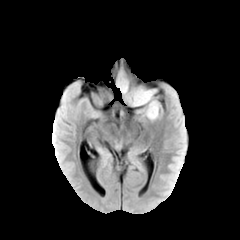
FLAIR MR.
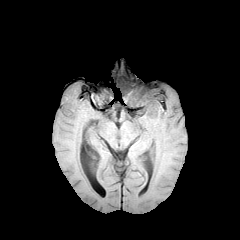
Same slice, T1-weighted MR image.
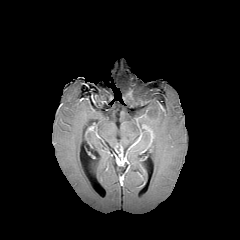
Post-contrast T1-weighted MR.
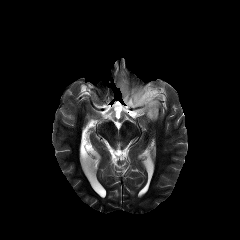
Same slice, T2-weighted MRI.
Brain
Non-enhancing tumor core — 124,89,152,106.
Edema — 133,101,160,120; 117,74,128,93; 130,87,158,100.